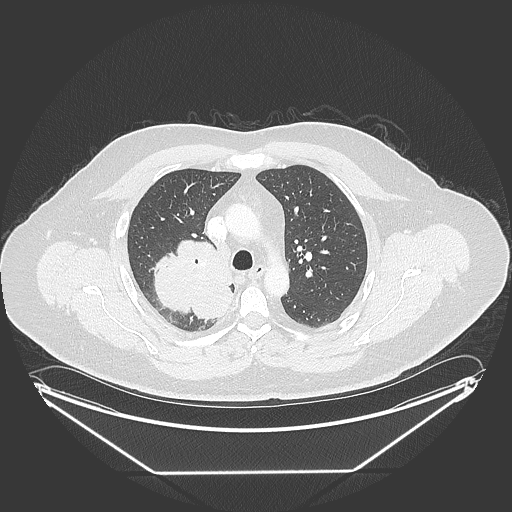 CT image. Thorax. <segmentation>
  <lung_tumor>bbox(154, 240, 232, 324)</lung_tumor>
</segmentation>